Liver; CT image; Image width 402 mm 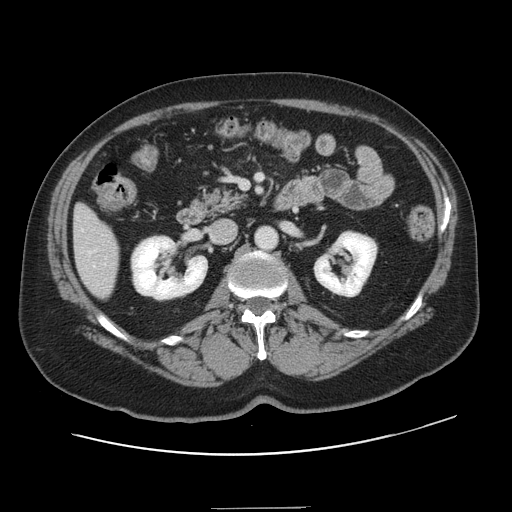

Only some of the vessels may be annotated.
hepatic vessel: box=[89, 252, 90, 253]